240x240
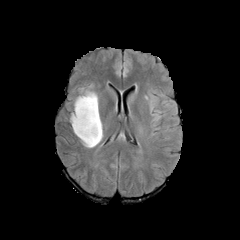
FLAIR MR.
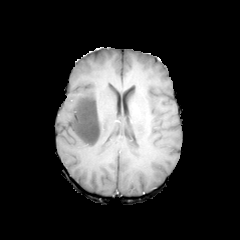
T1-weighted MR image.
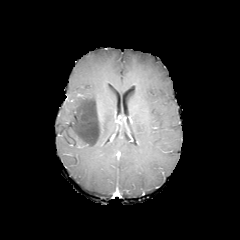
Post-contrast T1-weighted MRI of the same slice.
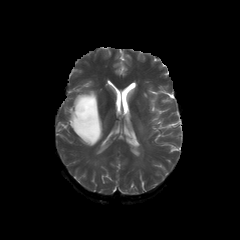
Same slice, T2-weighted magnetic resonance.
{
  "edema": [
    "[69,95,105,148]",
    "[79,89,99,109]",
    "[147,94,161,127]"
  ],
  "non-enhancing_tumor_core": [
    "[72,94,99,141]"
  ]
}